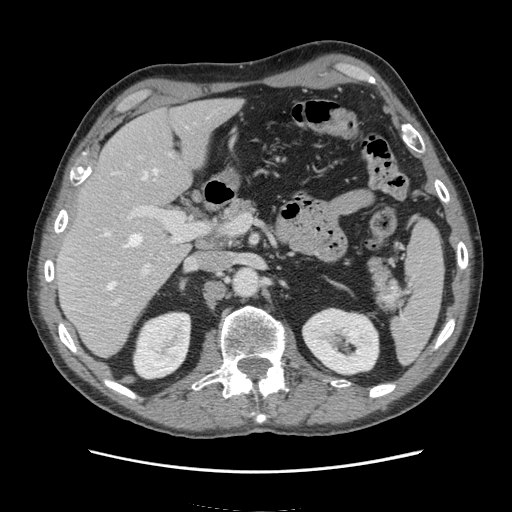
CT
Spleen — l=391, t=222, r=443, b=363.